Field of view 436 mm wide, 5.00 mm slice spacing, CT image, Image size 512x512 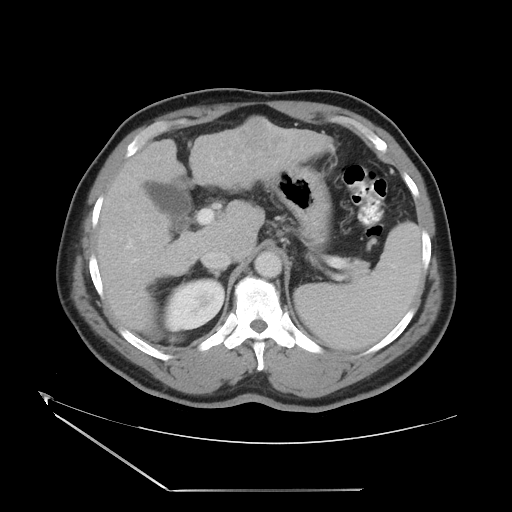 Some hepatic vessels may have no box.
Annotated regions:
* hepatic vessel: bbox(132, 259, 137, 261); bbox(126, 239, 134, 249); bbox(143, 235, 145, 238)
* liver tumor: bbox(237, 118, 281, 151)